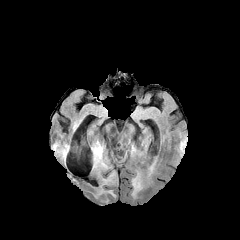
FLAIR MR.
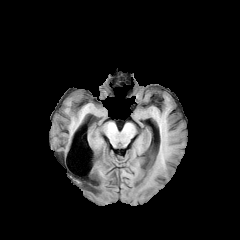
T1-weighted MR image of the same slice.
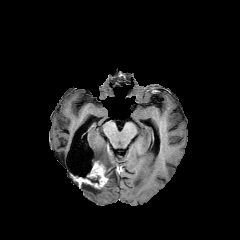
Post-contrast T1-weighted magnetic resonance.
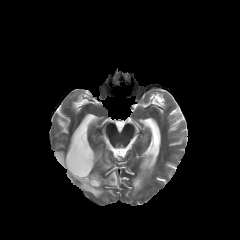
Same slice, T2-weighted magnetic resonance.
Head
3 edema regions appear at (left=91, top=138, right=117, bottom=185), (left=53, top=141, right=69, bottom=162), (left=93, top=186, right=114, bottom=195). 2 enhancing tumor regions are located at (left=97, top=176, right=107, bottom=187), (left=91, top=163, right=103, bottom=175). The non-enhancing tumor core is at (left=88, top=166, right=100, bottom=187).